512x512 px; Liver; CT image; Slice 531 of 871 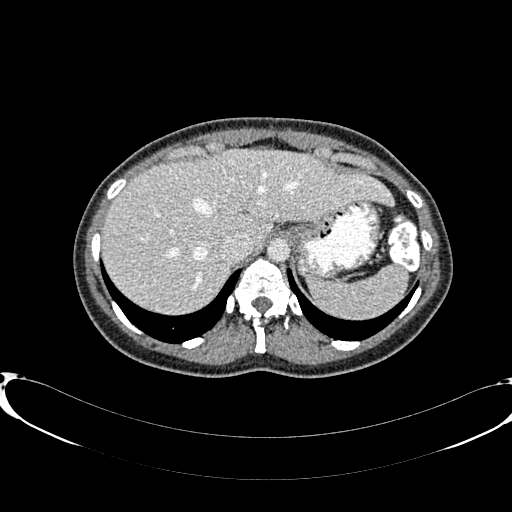

- liver: [102,149,394,313]